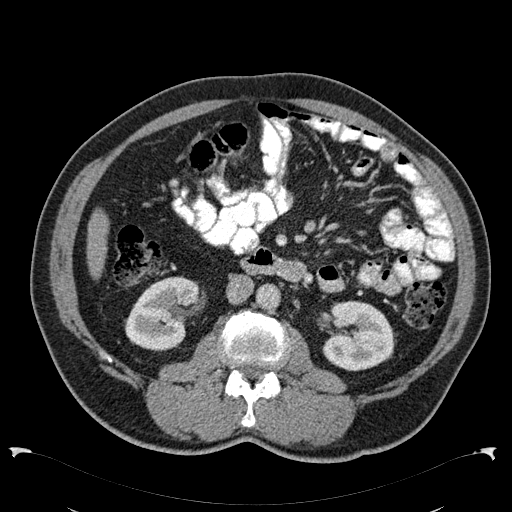

CT scan slice

Liver at bbox=[88, 210, 108, 279].
Kidney at bbox=[323, 301, 393, 370]; bbox=[125, 277, 199, 350].